Image size 512x512. Slice index 88. Computed tomography. 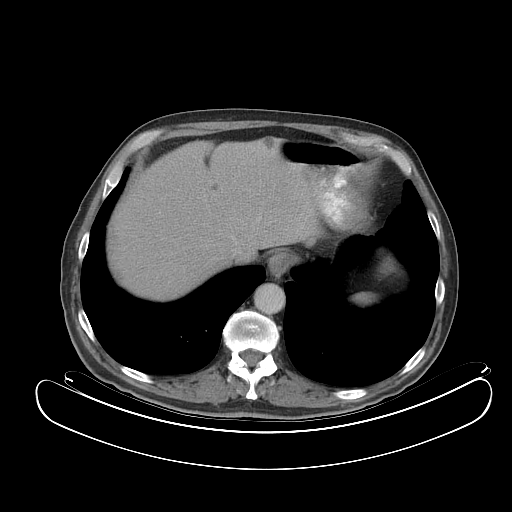

<segmentation>
  <spleen>{"x1": 355, "y1": 296, "x2": 374, "y2": 305}</spleen>
</segmentation>